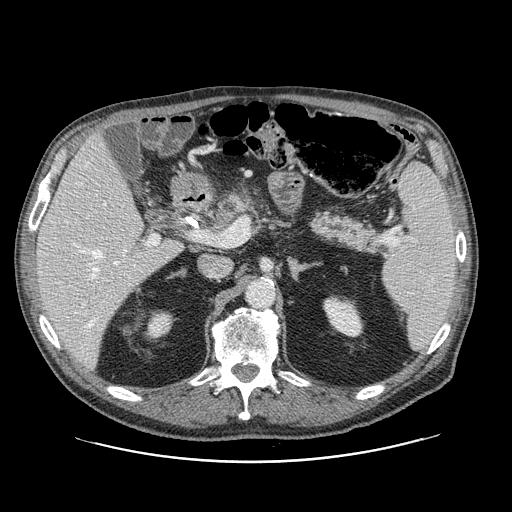
CT scan slice
pancreas:
  - (x1=312, y1=215, x2=381, y2=250)
  - (x1=213, y1=195, x2=247, y2=232)